Slice 51 of 161; 512x512 px; CT scan slice 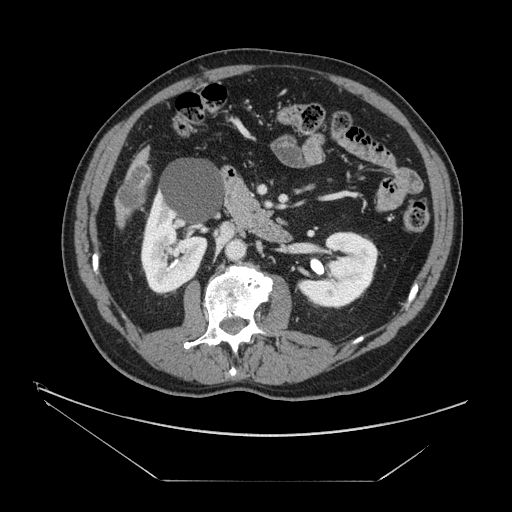
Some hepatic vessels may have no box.
liver tumor: x1=121 y1=168 x2=148 y2=206